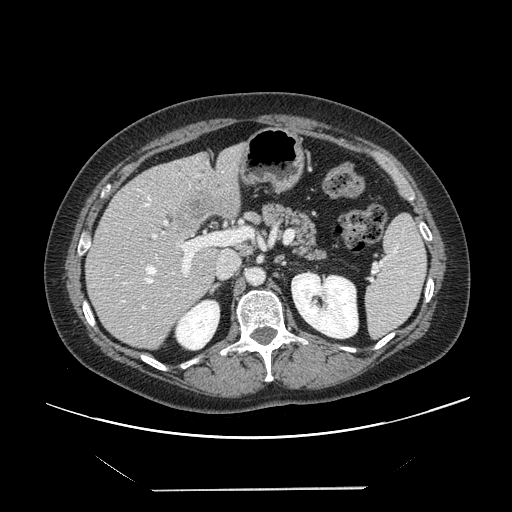 CT image; Abdomen
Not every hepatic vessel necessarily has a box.
Hepatic vessel at {"x1": 142, "y1": 305, "x2": 145, "y2": 309}, {"x1": 156, "y1": 255, "x2": 157, "y2": 260}, {"x1": 114, "y1": 274, "x2": 117, "y2": 276}, {"x1": 142, "y1": 194, "x2": 151, "y2": 207}, {"x1": 216, "y1": 250, "x2": 239, "y2": 277}, {"x1": 162, "y1": 232, "x2": 164, "y2": 233}, {"x1": 137, "y1": 189, "x2": 144, "y2": 193}, {"x1": 151, "y1": 233, "x2": 157, "y2": 238}, {"x1": 163, "y1": 293, "x2": 170, "y2": 295}, {"x1": 121, "y1": 300, "x2": 125, "y2": 301}, {"x1": 163, "y1": 220, "x2": 167, "y2": 224}, {"x1": 176, "y1": 228, "x2": 252, "y2": 276}, {"x1": 123, "y1": 282, "x2": 126, "y2": 284}, {"x1": 143, "y1": 265, "x2": 157, "y2": 283}.
Liver tumor at {"x1": 169, "y1": 179, "x2": 236, "y2": 236}.